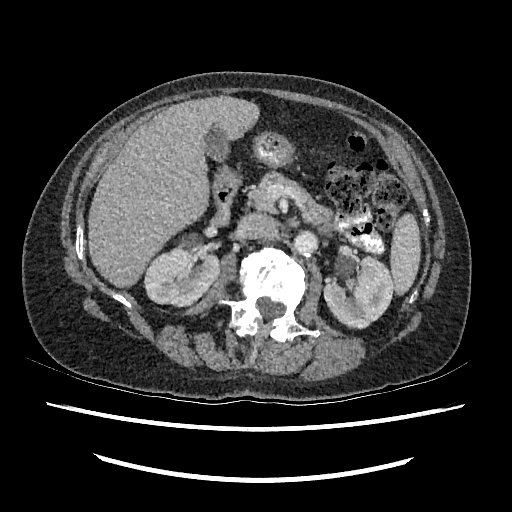
Image size 512x512; Abdomen; CT slice
• kidney: (x1=324, y1=257, x2=391, y2=327), (x1=145, y1=249, x2=219, y2=306)
• liver: (x1=89, y1=97, x2=259, y2=287)